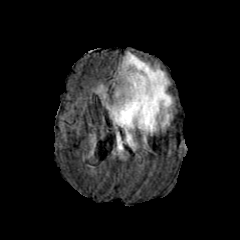
FLAIR MR.
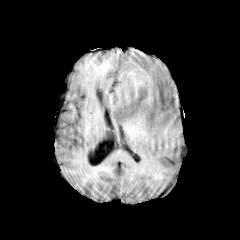
T1-weighted MR image of the same slice.
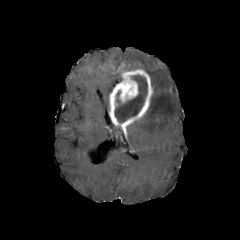
Post-contrast T1-weighted MRI.
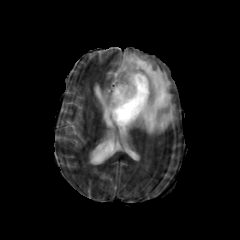
T2-weighted MR.
Brain; 240x240
<segmentation>
  <edema>98, 86, 109, 108; 122, 51, 172, 143; 116, 134, 123, 150</edema>
  <enhancing_tumor>109, 64, 152, 127</enhancing_tumor>
  <non-enhancing_tumor_core>114, 74, 147, 123</non-enhancing_tumor_core>
</segmentation>